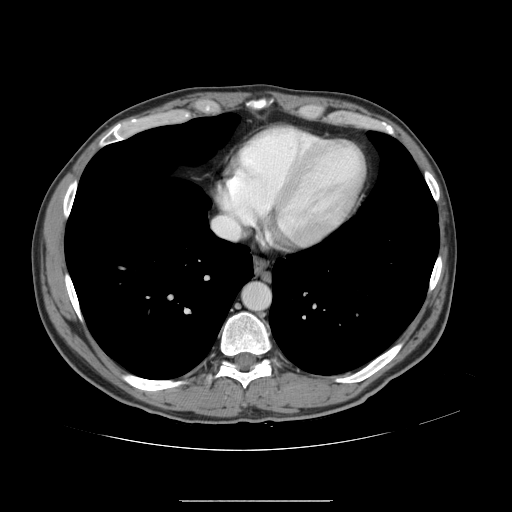

CT slice; Abdomen
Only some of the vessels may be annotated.
The hepatic vessel is bounded by [212,217,240,239].